Slice index 168 | CT | Lower abdomen 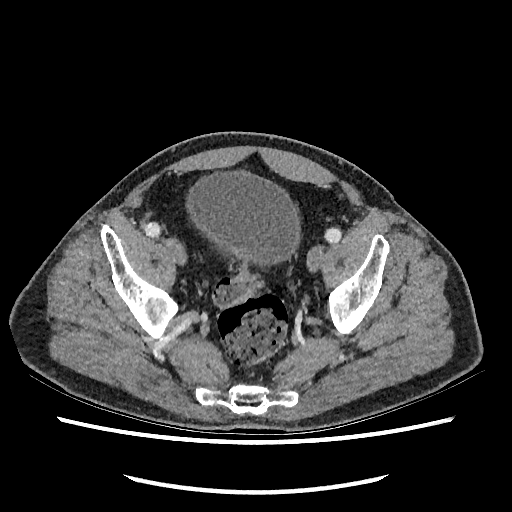
urinary bladder: <box>186,171,300,266</box>